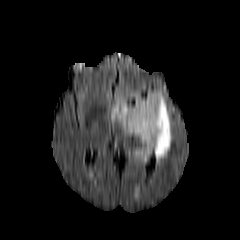
FLAIR MR image.
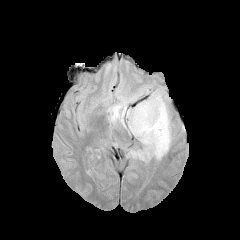
T1-weighted MR image.
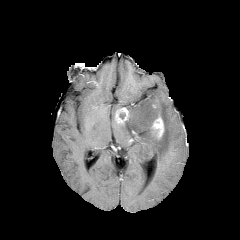
Post-contrast T1-weighted MR of the same slice.
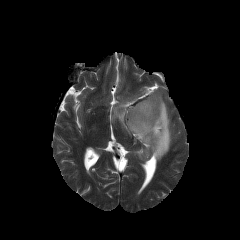
T2-weighted MR image of the same slice.
Edema at l=110, t=88, r=171, b=162.
Enhancing tumor at l=152, t=117, r=164, b=137; l=115, t=107, r=129, b=122.